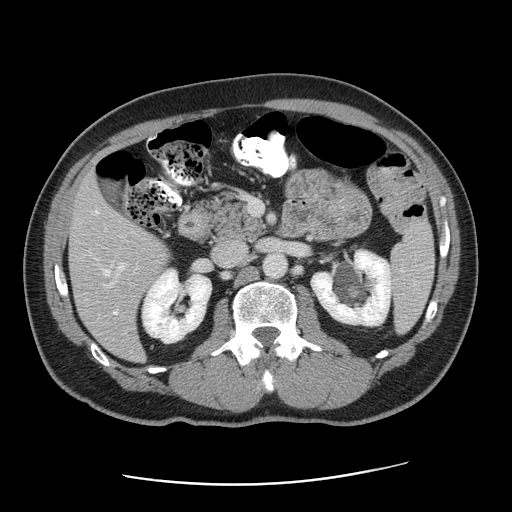 CT scan slice; Abdomen; 512x512

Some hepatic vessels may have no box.
Annotated regions:
• hepatic vessel: 95:211:97:213, 115:311:116:313, 105:269:109:274, 117:263:124:274, 110:282:113:284